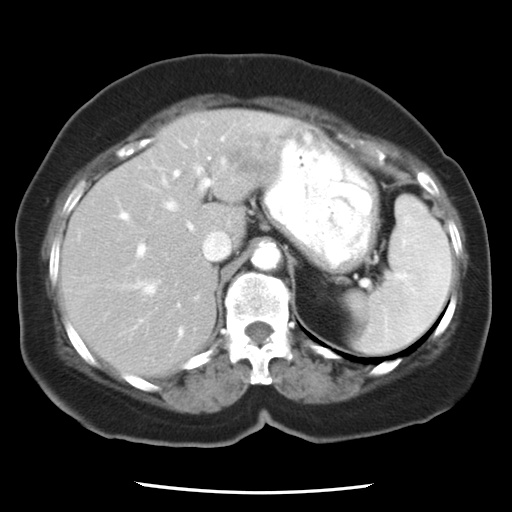

Liver | CT scan slice

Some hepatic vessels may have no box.
{"hepatic_vessel": ["left=188, top=224, right=192, bottom=228", "left=202, top=179, right=209, bottom=187", "left=195, top=167, right=201, bottom=172", "left=145, top=285, right=154, bottom=293", "left=167, top=203, right=174, bottom=209", "left=121, top=213, right=127, bottom=219", "left=174, top=171, right=178, bottom=175", "left=200, top=233, right=230, bottom=259", "left=138, top=245, right=144, bottom=254"], "liver_tumor": ["left=217, top=125, right=280, bottom=186"]}